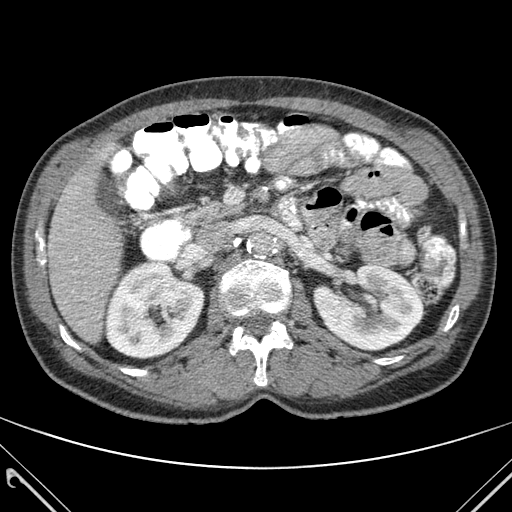
CT image. 2 kidney regions appear at 107, 262, 202, 357; 315, 265, 422, 349. 2 liver regions appear at 48, 157, 124, 342; 102, 145, 118, 157. 7 bone regions are bounded by 121, 368, 146, 375; 375, 356, 402, 364; 36, 229, 45, 264; 230, 322, 292, 385; 445, 306, 458, 330; 221, 260, 289, 316; 60, 325, 79, 348.